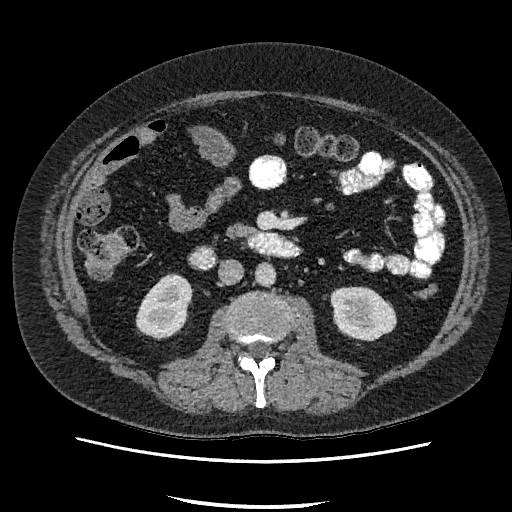 CT
Kidney — [x1=331, y1=288, x2=395, y2=339], [x1=137, y1=276, x2=191, y2=337].